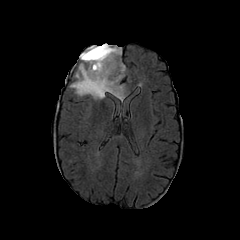
FLAIR MR image.
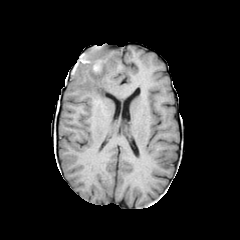
T1-weighted magnetic resonance of the same slice.
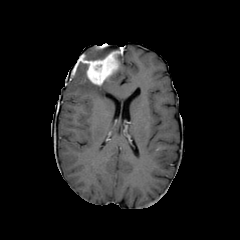
Post-contrast T1-weighted MR image.
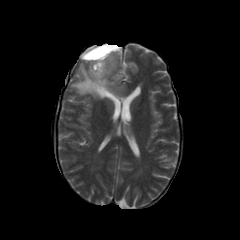
Same slice, T2-weighted MRI.
The edema is located at x1=70 y1=60 x2=127 y2=109. The enhancing tumor is at x1=79 y1=48 x2=123 y2=86. 2 non-enhancing tumor core regions are bounded by x1=84 y1=45 x2=122 y2=59, x1=86 y1=78 x2=106 y2=94.